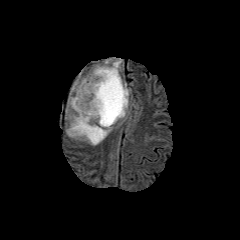
FLAIR MR.
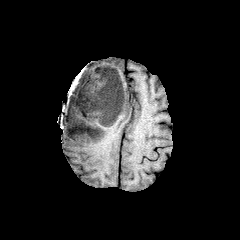
T1-weighted MR.
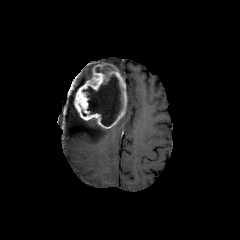
Same slice, post-contrast T1-weighted MRI.
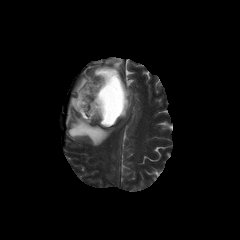
T2-weighted MR.
240x240; Head
non-enhancing tumor core: 83,76,121,126 | edema: 65,68,113,146; 103,57,122,72; 120,82,133,119 | enhancing tumor: 74,62,127,128